FLAIR magnetic resonance.
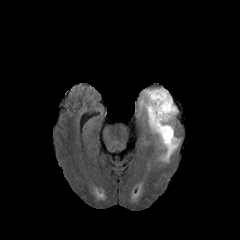
T1-weighted magnetic resonance.
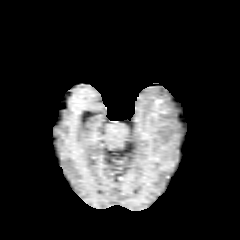
Post-contrast T1-weighted MR.
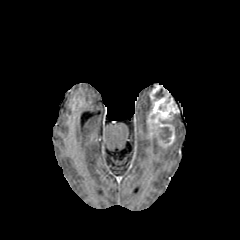
T2-weighted MRI.
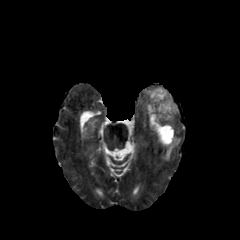
Head | 240x240
edema:
  - [161,138,180,161]
  - [138,89,150,114]
non-enhancing_tumor_core:
  - [161,127,171,139]
enhancing_tumor:
  - [147,86,178,148]